Liver. Slice 28 of 30. CT.

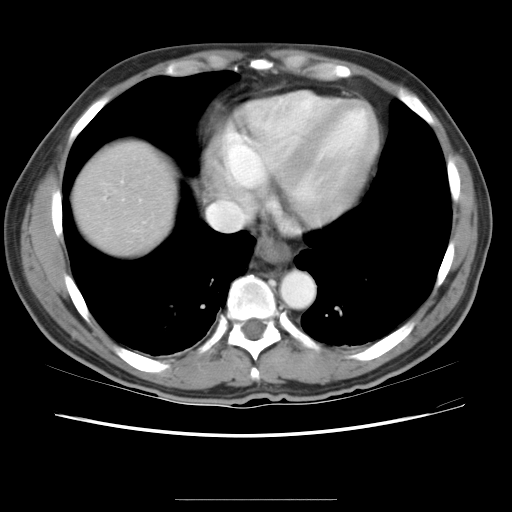 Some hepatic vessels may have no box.
Hepatic vessel — (x1=207, y1=199, x2=245, y2=230).